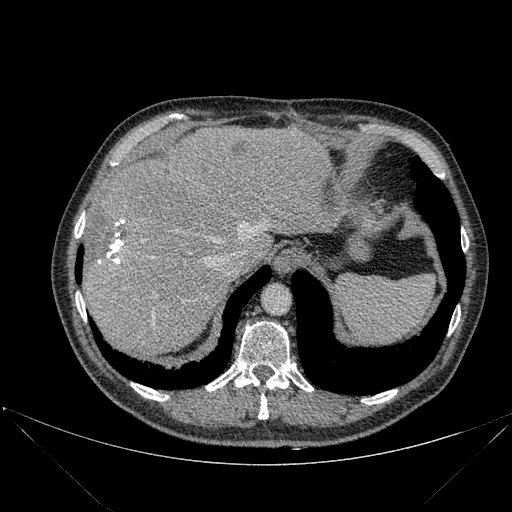

CT slice
3 lung regions are located at bbox=[75, 246, 83, 283]; bbox=[90, 265, 271, 388]; bbox=[291, 156, 465, 394]. 8 bone regions are bounded by bbox=[75, 293, 86, 321]; bbox=[362, 390, 397, 404]; bbox=[131, 383, 168, 401]; bbox=[74, 213, 84, 237]; bbox=[461, 228, 468, 251]; bbox=[206, 322, 313, 391]; bbox=[448, 310, 460, 334]; bbox=[258, 394, 268, 418]. 3 liver regions are bounded by bbox=[257, 231, 272, 252]; bbox=[244, 240, 257, 272]; bbox=[83, 126, 339, 353]. The hepatic lesion appears at bbox=[233, 143, 245, 153].